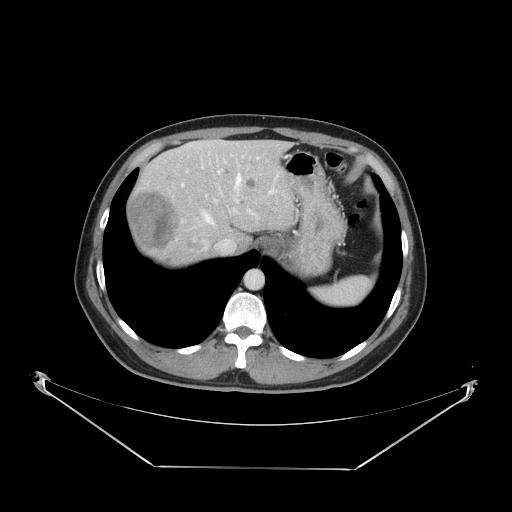 512x512 px; Abdomen; CT image
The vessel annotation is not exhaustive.
6 hepatic vessel regions are bounded by <box>234,198,236,201</box>, <box>236,174,240,186</box>, <box>249,211,253,213</box>, <box>202,240,208,250</box>, <box>193,237,195,241</box>, <box>202,212,214,225</box>. The liver tumor is bounded by <box>130,191,179,249</box>.